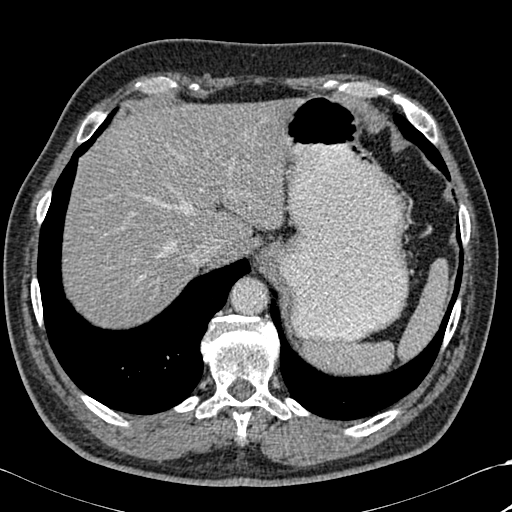 Liver | CT slice | 512x512 px

Liver at l=63, t=99, r=294, b=327.
Bone at l=37, t=192, r=50, b=222; l=345, t=410, r=397, b=436; l=144, t=78, r=175, b=91; l=77, t=112, r=105, b=142; l=393, t=95, r=437, b=142; l=31, t=279, r=42, b=323; l=175, t=315, r=307, b=439; l=82, t=396, r=127, b=425; l=459, t=205, r=464, b=242; l=444, t=301, r=460, b=345; l=341, t=83, r=388, b=95; l=466, t=210, r=469, b=242.
Lung at l=270, t=201, r=465, b=420; l=393, t=113, r=450, b=180; l=37, t=107, r=250, b=414.